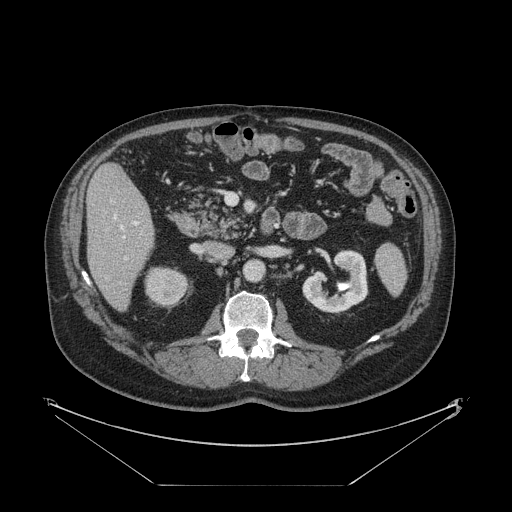 CT image
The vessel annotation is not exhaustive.
- hepatic vessel: [124, 257, 126, 259], [133, 221, 136, 223]